Medial temporal lobe | MR image | Field of view 34 mm wide, 1.00 mm slice spacing
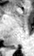
posterior hippocampus: (13, 48, 17, 48)